T2-weighted MRI.
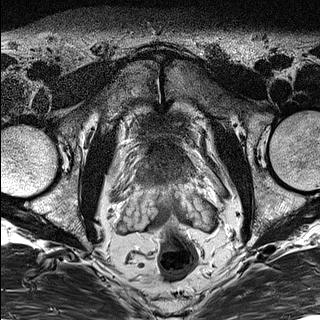
ADC MR.
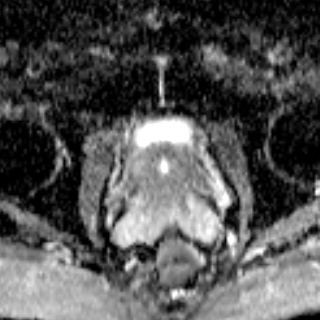
Pelvis
Prostate transition zone at <bbox>138, 150, 191, 183</bbox>.